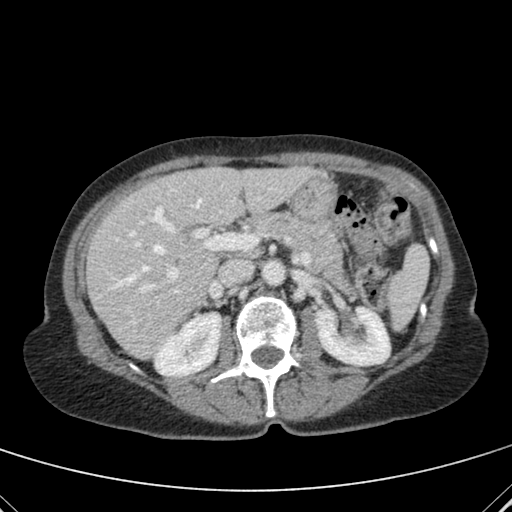
Image size 512x512; Liver; CT slice
Liver = left=86, top=167, right=312, bottom=357.
Kidney = left=316, top=308, right=389, bottom=364; left=155, top=314, right=219, bottom=375.